Image width 450 mm. CT scan slice. Liver. Slice 145/158. 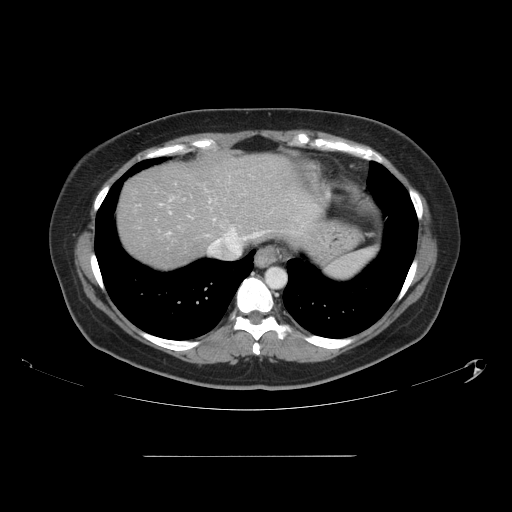
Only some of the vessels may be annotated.
hepatic vessel: [231, 228, 235, 234], [245, 233, 258, 238]